Image size 240x240 | Slice 47 of 155
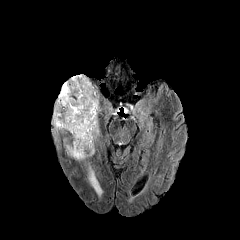
FLAIR magnetic resonance.
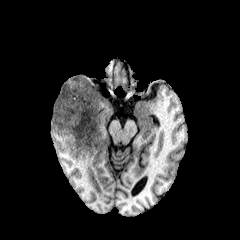
T1-weighted MR.
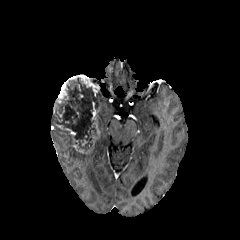
Same slice, post-contrast T1-weighted MRI.
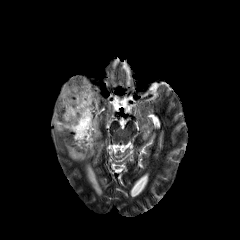
T2-weighted magnetic resonance.
edema: x1=65 y1=145 x2=91 y2=162, x1=99 y1=96 x2=108 y2=112, x1=86 y1=165 x2=102 y2=196 | non-enhancing tumor core: x1=51 y1=77 x2=100 y2=151 | enhancing tumor: x1=72 y1=139 x2=85 y2=153, x1=55 y1=80 x2=67 y2=103, x1=68 y1=75 x2=100 y2=96, x1=85 y1=101 x2=99 y2=154